CT scan slice | Field of view 378 mm wide, 0.80 mm slice spacing | Slice index 295 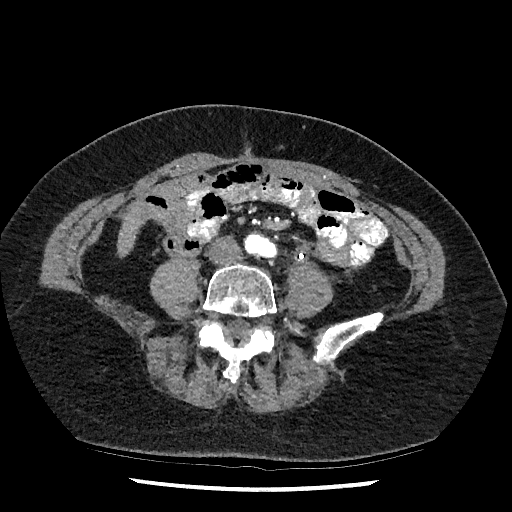 * liver: left=118, top=204, right=146, bottom=254